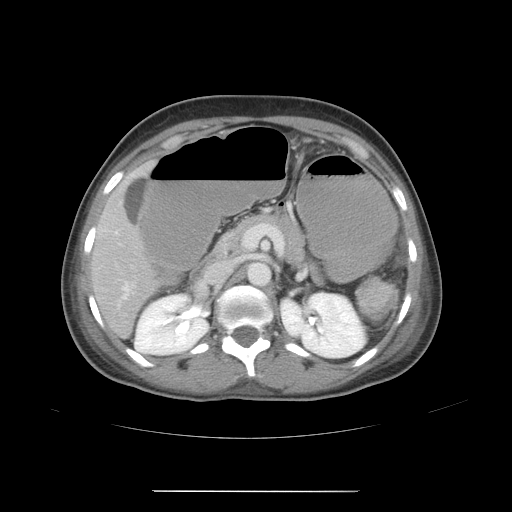
CT
The colon tumor is at x1=355 y1=277 x2=392 y2=320.